Slice 13 of 33 | Medial temporal lobe | MR 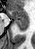

anterior hippocampus: {"x1": 7, "y1": 9, "x2": 28, "y2": 20} | posterior hippocampus: {"x1": 15, "y1": 21, "x2": 27, "y2": 30}